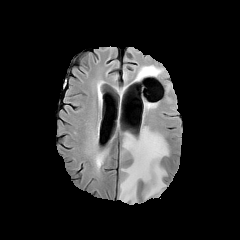
FLAIR MR image.
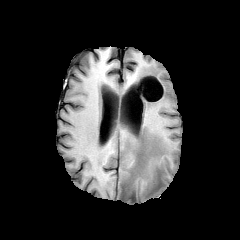
T1-weighted MRI.
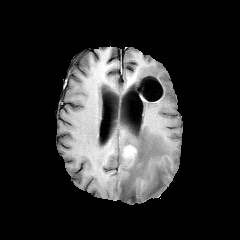
Post-contrast T1-weighted MR image.
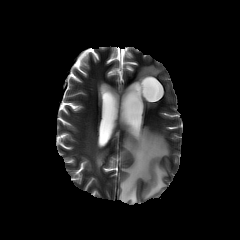
T2-weighted MRI of the same slice.
Head
edema: bbox(138, 65, 161, 79); bbox(119, 125, 169, 203); bbox(95, 156, 102, 168) | non-enhancing tumor core: bbox(134, 146, 143, 164) | enhancing tumor: bbox(122, 145, 136, 156)